Head | Image width 240 mm
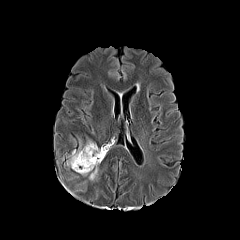
FLAIR MR image.
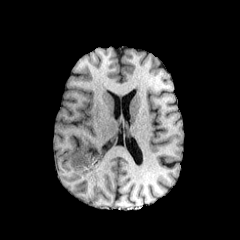
Same slice, T1-weighted MRI.
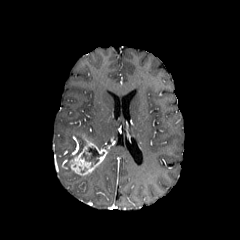
Post-contrast T1-weighted magnetic resonance.
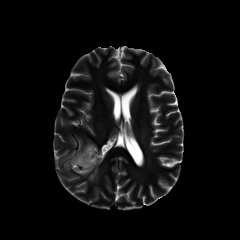
Same slice, T2-weighted MR image.
{"enhancing_tumor": ["bbox=[70, 141, 105, 174]"], "edema": ["bbox=[89, 168, 98, 180]"], "non-enhancing_tumor_core": ["bbox=[67, 145, 82, 166]", "bbox=[81, 146, 102, 168]"]}